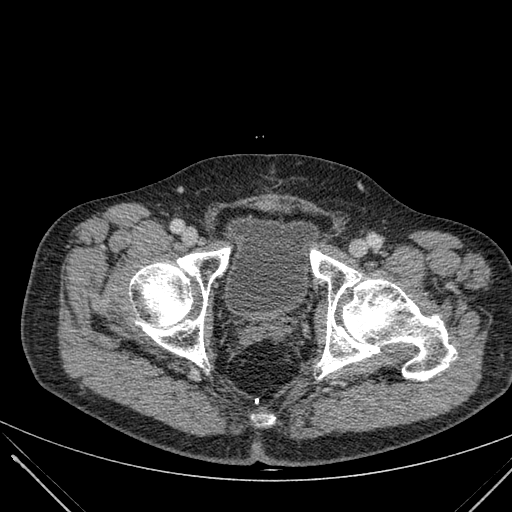 512x512 | Pelvis | Computed tomography
The urinary bladder is located at 225 218 319 312.